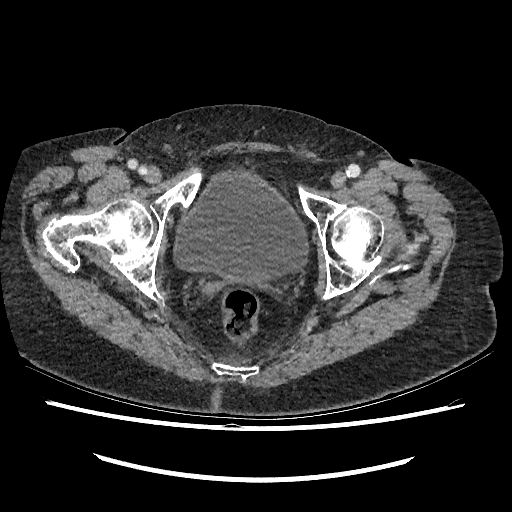

CT image
- urinary bladder: 173:174:308:288